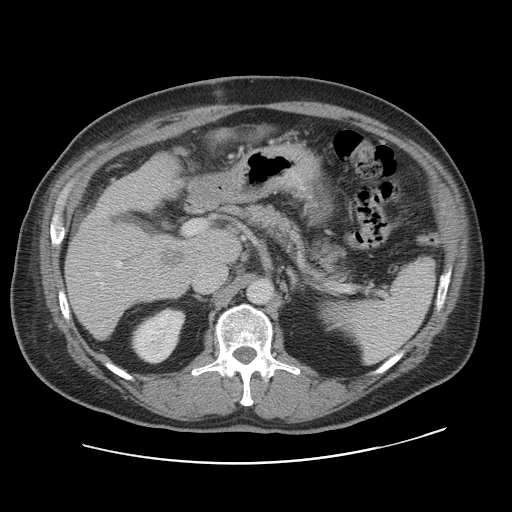 CT scan slice.

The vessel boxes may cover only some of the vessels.
The liver tumor lies within box=[158, 247, 185, 272]. 6 hepatic vessel regions appear at box=[112, 276, 114, 277]; box=[141, 251, 149, 259]; box=[153, 260, 155, 262]; box=[117, 285, 120, 288]; box=[115, 261, 121, 267]; box=[100, 282, 110, 291].